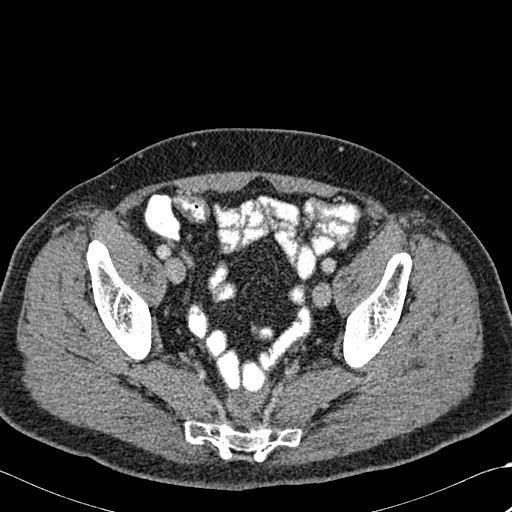 Image size 512x512; CT image
3 bone regions are located at 87, 241, 151, 359; 185, 421, 300, 461; 343, 253, 411, 367.